FLAIR magnetic resonance.
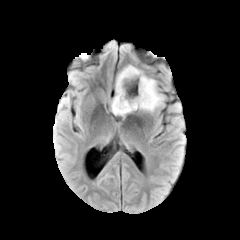
T1-weighted magnetic resonance.
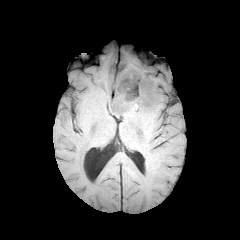
Post-contrast T1-weighted MR image.
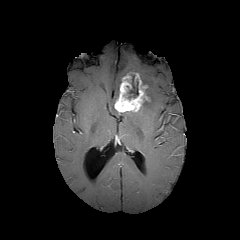
T2-weighted MR.
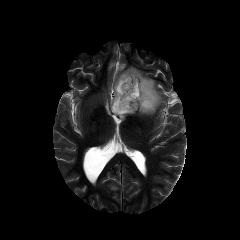
Brain
The edema is at l=116, t=65, r=163, b=113. The enhancing tumor is bounded by l=114, t=72, r=149, b=114. 3 non-enhancing tumor core regions appear at l=138, t=80, r=151, b=112; l=126, t=74, r=138, b=97; l=110, t=74, r=125, b=113.